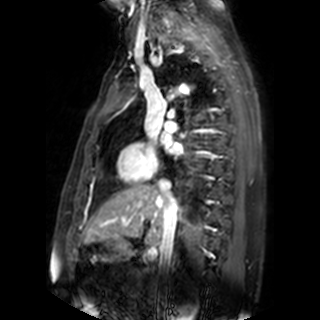 MRI slice, Cardiac
Left atrium at 160 133 182 154.